Liver. Slice 13 of 41. 512x512 px. Computed tomography.

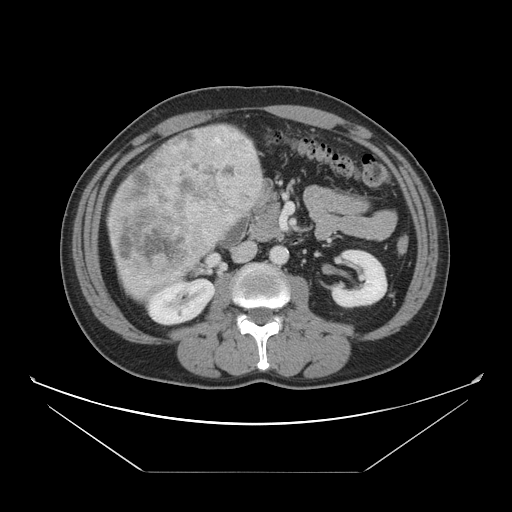 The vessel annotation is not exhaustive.
liver tumor: (left=109, top=126, right=262, bottom=276) | hepatic vessel: (left=146, top=280, right=150, bottom=284), (left=123, top=270, right=127, bottom=272), (left=138, top=275, right=140, bottom=277)